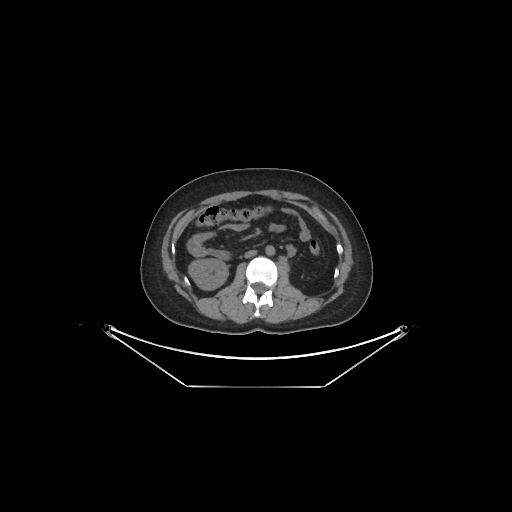
CT scan slice | Abdomen
* kidney: (189, 259, 227, 289)